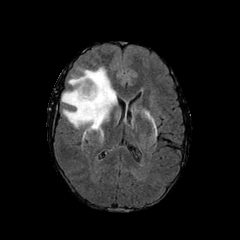
FLAIR MRI.
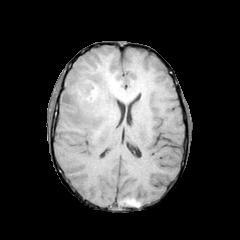
Same slice, T1-weighted MR image.
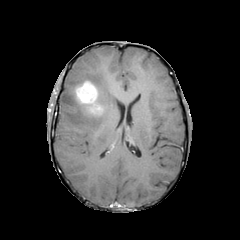
Post-contrast T1-weighted MR.
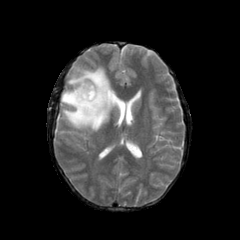
Same slice, T2-weighted MRI.
Non-enhancing tumor core = l=74, t=92, r=103, b=117.
Enhancing tumor = l=75, t=81, r=103, b=114.
Edema = l=61, t=66, r=117, b=131.